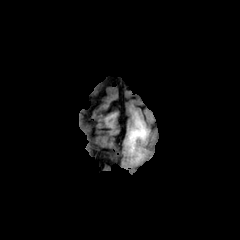
FLAIR magnetic resonance.
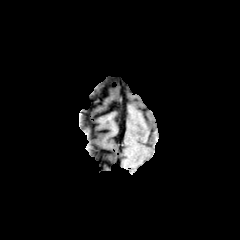
T1-weighted magnetic resonance.
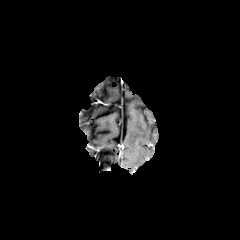
Post-contrast T1-weighted MR.
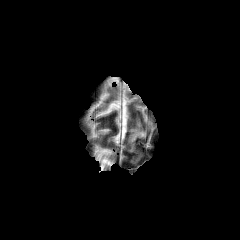
T2-weighted MR of the same slice.
Head. 240x240 px.
Segmented structures:
• edema: region(127, 112, 148, 152)